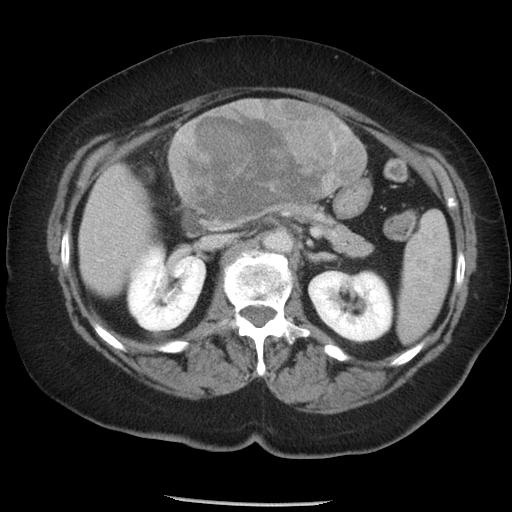

CT scan slice. Image size 512x512.
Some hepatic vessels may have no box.
Liver tumor — region(185, 99, 366, 217).
Hepatic vessel — region(97, 259, 100, 260); region(114, 252, 115, 254).